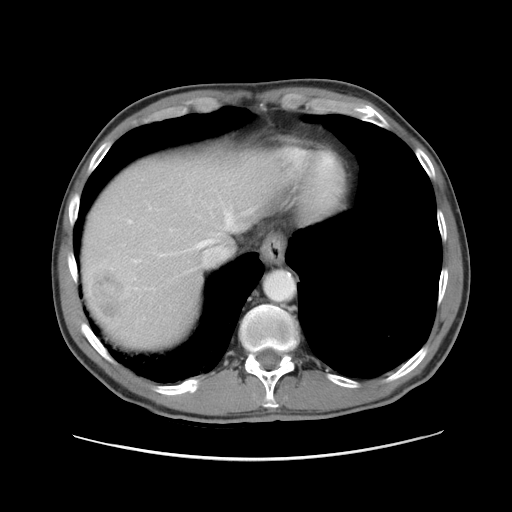

CT | Abdomen
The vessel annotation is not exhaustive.
Annotated regions:
• liver tumor: (92, 276, 123, 318)
• hepatic vessel: (196, 246, 229, 267), (193, 227, 198, 230), (224, 209, 235, 228), (191, 232, 221, 251), (148, 205, 150, 209), (127, 220, 131, 223), (209, 205, 211, 209), (132, 259, 140, 262), (170, 229, 173, 231), (159, 252, 181, 256), (182, 249, 189, 251)